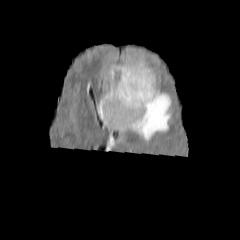
FLAIR MR.
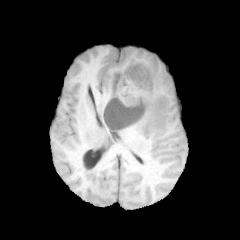
T1-weighted MR image of the same slice.
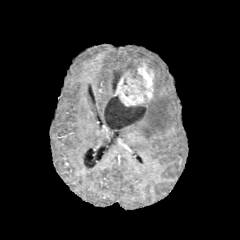
Post-contrast T1-weighted magnetic resonance of the same slice.
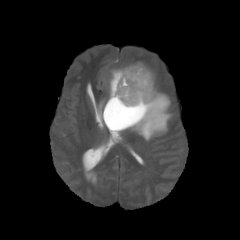
T2-weighted MR.
Brain
Edema: bounding box (107, 85, 172, 139), (107, 78, 113, 98), (98, 99, 107, 124).
Enhancing tumor: bounding box (115, 63, 154, 105).
Non-enhancing tumor core: bounding box (104, 64, 148, 129).